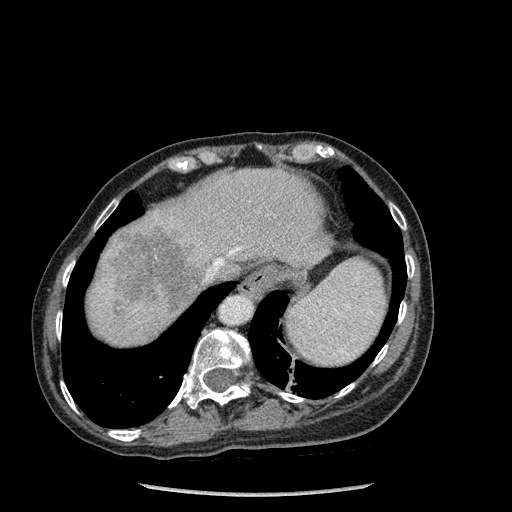
CT scan slice. Bone — rect(60, 381, 77, 412); rect(373, 345, 387, 365); rect(62, 260, 74, 286); rect(405, 254, 414, 277); rect(94, 199, 118, 230); rect(336, 383, 354, 397); rect(108, 430, 140, 441); rect(55, 311, 61, 339); rect(278, 392, 303, 402); rect(390, 203, 406, 229); rect(398, 301, 406, 323); rect(169, 328, 250, 408).
Hepatic lesion — rect(108, 228, 202, 310); rect(112, 301, 126, 314).
Lung — rect(248, 167, 406, 398); rect(62, 192, 234, 428).
Liver — rect(85, 168, 327, 347).